FLAIR MR image.
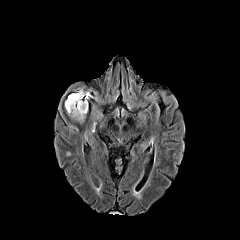
T1-weighted MR image.
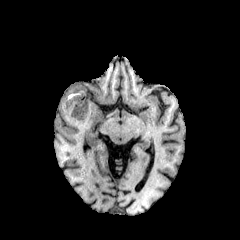
Post-contrast T1-weighted MR image.
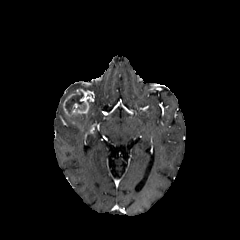
T2-weighted magnetic resonance.
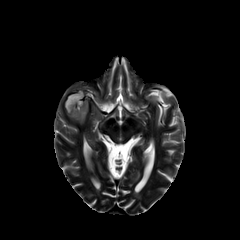
Image size 240x240
{"enhancing_tumor": ["box=[63, 89, 91, 118]"], "edema": ["box=[70, 114, 85, 124]"], "non-enhancing_tumor_core": ["box=[65, 93, 82, 113]"]}